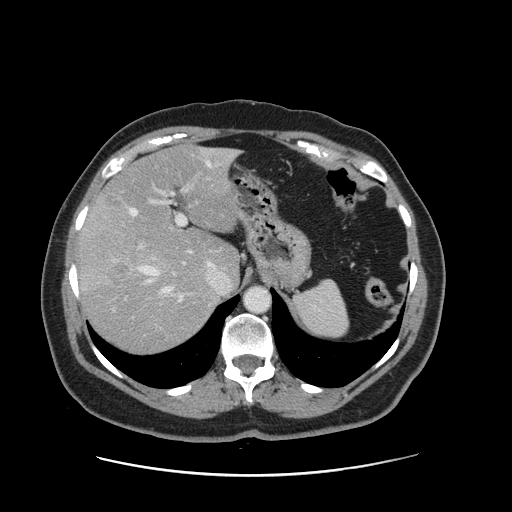

Computed tomography, Liver

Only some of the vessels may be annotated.
Hepatic vessel = bbox(176, 214, 186, 225); bbox(139, 244, 143, 248); bbox(171, 192, 173, 194); bbox(188, 250, 191, 252); bbox(183, 187, 187, 190); bbox(150, 200, 170, 203); bbox(179, 295, 182, 300); bbox(206, 162, 210, 165); bbox(142, 266, 158, 283); bbox(163, 286, 171, 295).
Liver tumor = bbox(108, 265, 131, 289).